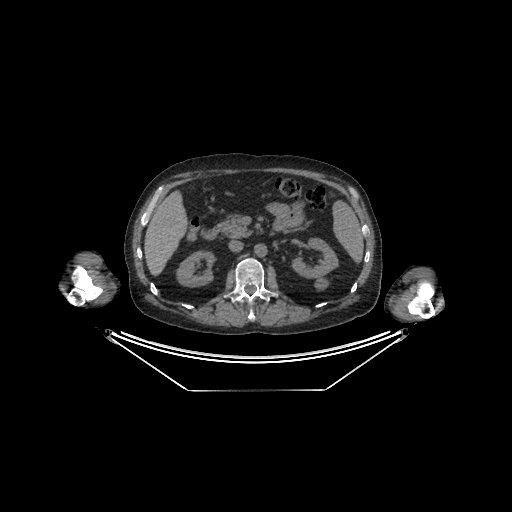
CT slice
<segmentation>
  <kidney>176,250,215,287; 292,238,338,289</kidney>
  <liver>144,191,187,275</liver>
</segmentation>